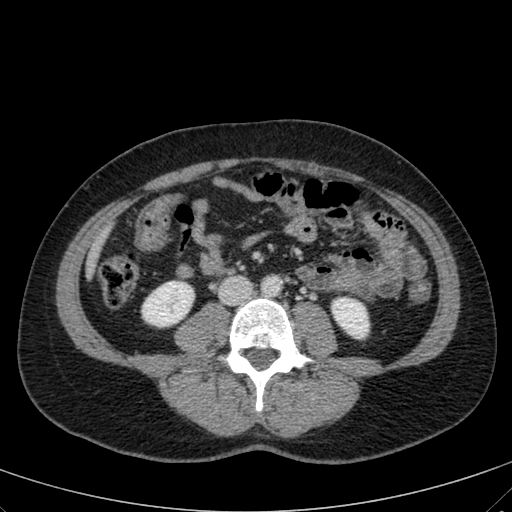

CT image
* kidney: bbox(332, 298, 368, 338); bbox(142, 281, 192, 326)
* liver: bbox(87, 224, 111, 278)